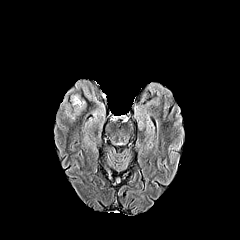
FLAIR MRI.
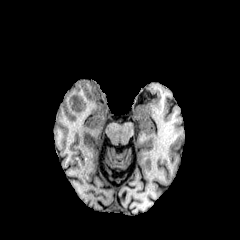
Same slice, T1-weighted MRI.
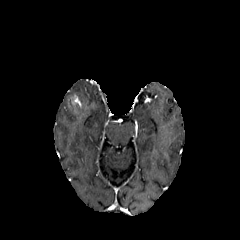
Post-contrast T1-weighted MR of the same slice.
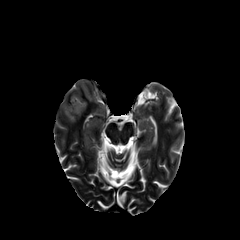
Same slice, T2-weighted MR.
enhancing_tumor:
  - bbox(68, 95, 83, 113)
edema:
  - bbox(65, 102, 86, 121)